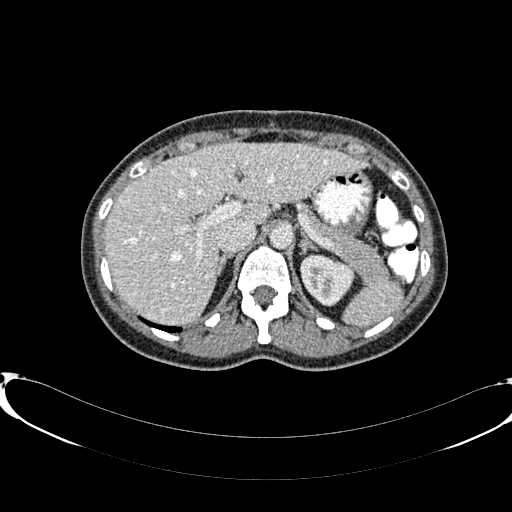

Image size 512x512. CT slice.

The kidney lies within (302,256,350,303). The liver is located at (104,143,368,324).